Field of view 409 mm wide, 1.50 mm slice spacing. CT scan slice.

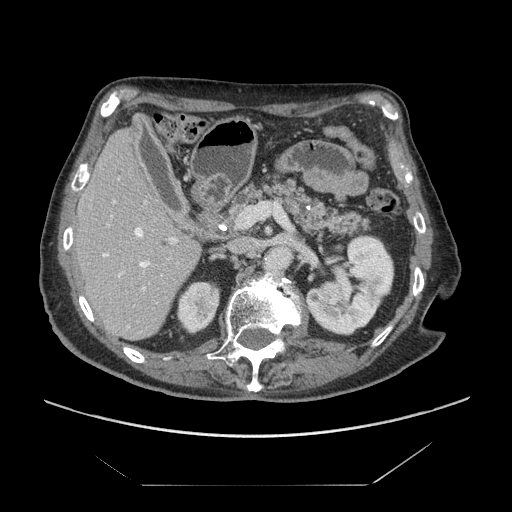 {"pancreas": ["bbox(210, 173, 375, 243)"]}